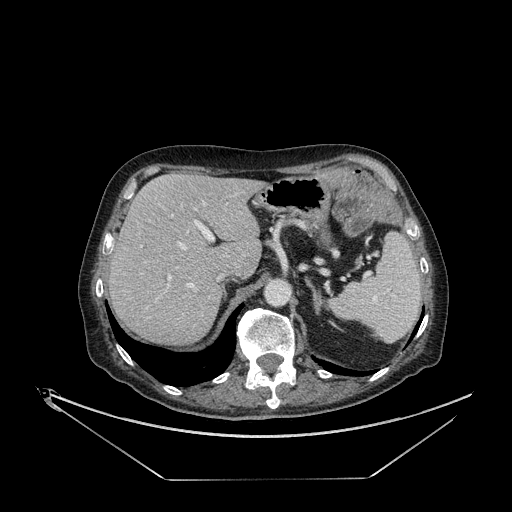 Computed tomography
Liver: x1=110, y1=174, x2=263, y2=345.